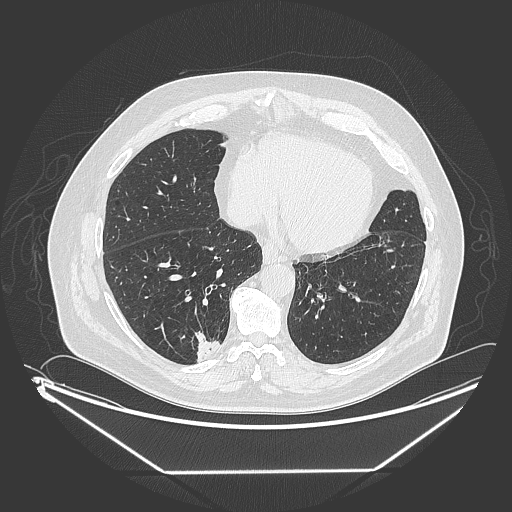
CT slice, Lung

{
  "lung_tumor": [
    "195,332,220,361"
  ]
}